Slice 393/588; Computed tomography; Liver 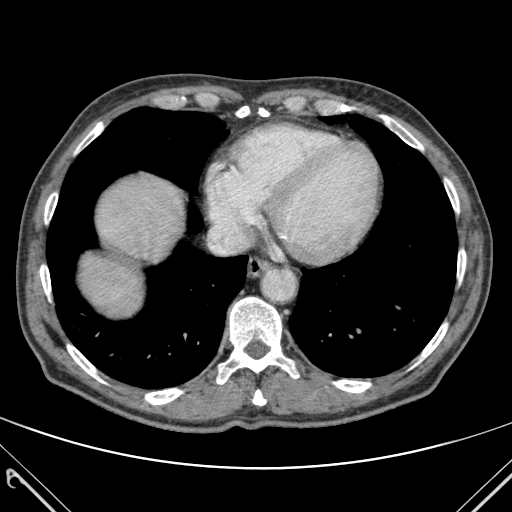

Liver: bounding box bbox=[96, 174, 183, 262]; bbox=[80, 255, 141, 315].
Bone: bounding box bbox=[253, 390, 265, 405]; bbox=[421, 323, 447, 360]; bbox=[333, 380, 370, 392]; bbox=[457, 250, 465, 281]; bbox=[217, 297, 298, 384]; bbox=[145, 389, 182, 404]; bbox=[45, 192, 57, 223]; bbox=[445, 179, 458, 212]; bbox=[256, 108, 269, 116]; bbox=[67, 345, 104, 383]; bbox=[377, 115, 423, 149]; bbox=[75, 122, 103, 152]; bbox=[40, 263, 50, 300]; bbox=[236, 106, 251, 117].
Lung: bounding box bbox=[188, 205, 202, 232]; bbox=[289, 114, 457, 377]; bbox=[46, 107, 247, 388].